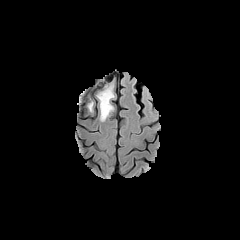
FLAIR magnetic resonance.
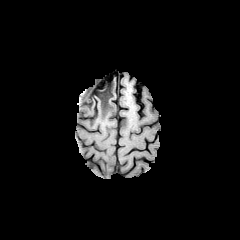
T1-weighted MR.
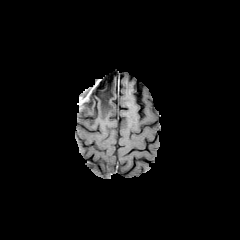
Same slice, post-contrast T1-weighted MR.
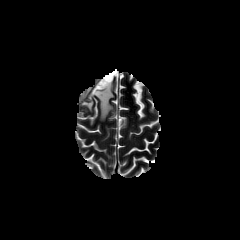
T2-weighted magnetic resonance.
edema: (left=79, top=88, right=91, bottom=109), (left=87, top=82, right=115, bottom=121) | non-enhancing tumor core: (left=94, top=82, right=112, bottom=117)